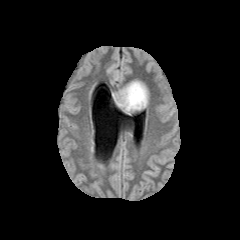
FLAIR MRI.
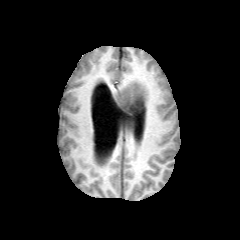
T1-weighted MRI of the same slice.
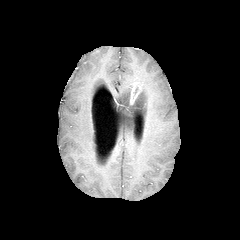
Post-contrast T1-weighted magnetic resonance of the same slice.
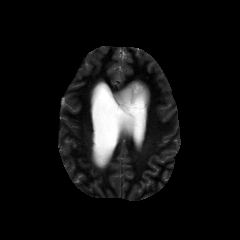
T2-weighted magnetic resonance of the same slice.
240x240.
* edema: <bbox>111, 78, 151, 115</bbox>
* non-enhancing tumor core: <bbox>125, 94, 144, 113</bbox>
* enhancing tumor: <bbox>128, 82, 142, 106</bbox>